CT slice.
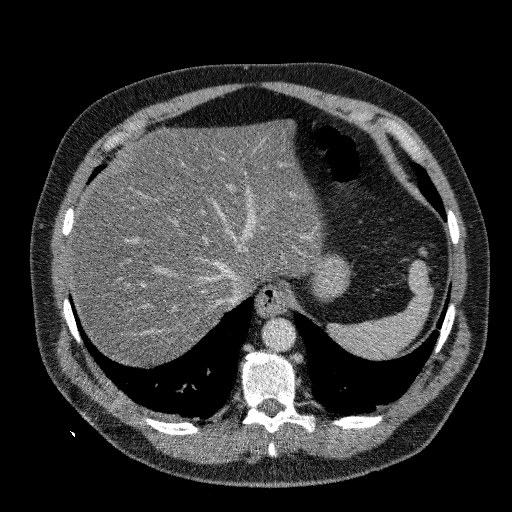 liver:
  - box(69, 120, 323, 365)